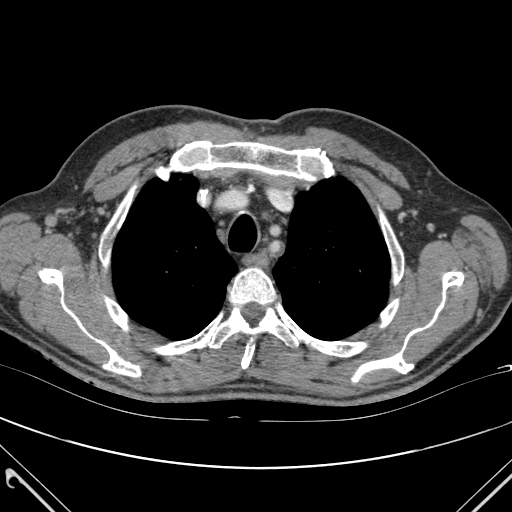

Thorax | Image size 512x512 | CT

Bone: bounding box box=[380, 212, 403, 284]; box=[231, 268, 274, 304]; box=[101, 186, 135, 245]; box=[154, 304, 366, 356]; box=[99, 251, 109, 266]; box=[241, 344, 254, 368]; box=[105, 297, 127, 329]; box=[39, 268, 89, 335]; box=[157, 141, 333, 180]; box=[90, 336, 140, 376]; box=[381, 299, 398, 326]; box=[352, 272, 463, 381].
Lung: bounding box box=[112, 174, 237, 339]; box=[272, 177, 390, 340].